Head
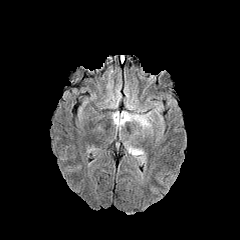
FLAIR magnetic resonance.
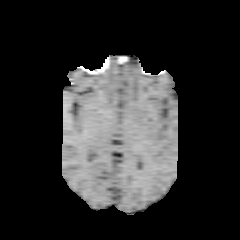
T1-weighted MR.
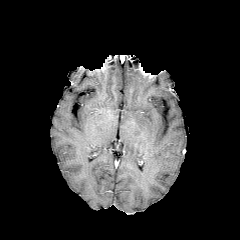
Post-contrast T1-weighted MRI.
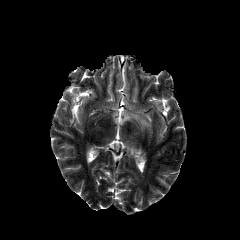
T2-weighted MR image of the same slice.
{"edema": ["left=109, top=83, right=163, bottom=134", "left=123, top=141, right=146, bottom=164", "left=104, top=81, right=121, bottom=108"]}